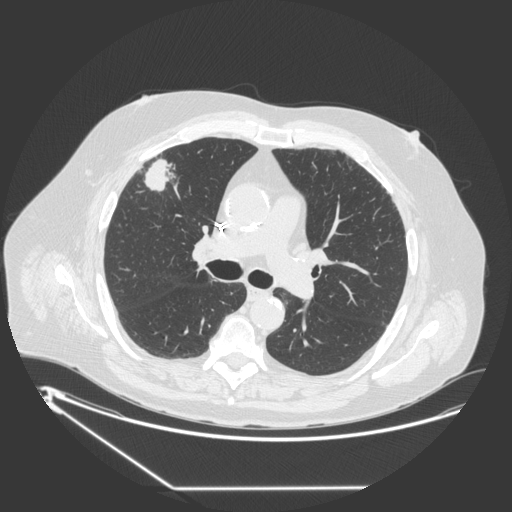
CT image; Lung

<segmentation>
  <lung_tumor>x1=137, y1=156, x2=176, y2=191</lung_tumor>
</segmentation>